240x240 px
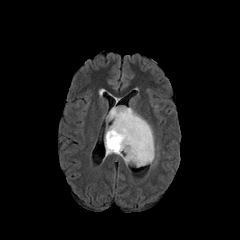
FLAIR MR.
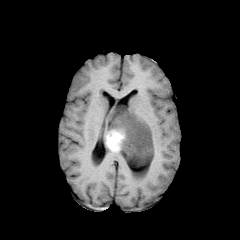
T1-weighted MRI.
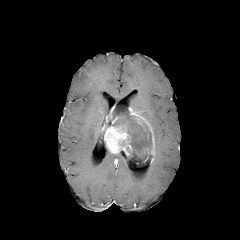
Post-contrast T1-weighted MRI of the same slice.
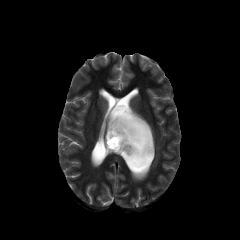
Same slice, T2-weighted MR image.
<segmentation>
  <edema>rect(145, 145, 157, 165); rect(116, 152, 135, 166)</edema>
  <enhancing_tumor>rect(146, 135, 154, 155); rect(128, 107, 152, 133); rect(104, 122, 132, 156); rect(106, 105, 115, 122)</enhancing_tumor>
  <non-enhancing_tumor_core>rect(111, 106, 152, 166)</non-enhancing_tumor_core>
</segmentation>